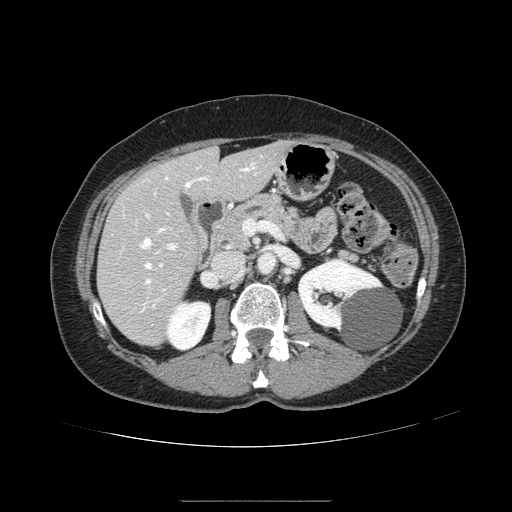
Abdomen, CT slice

Pancreas: bounding box bbox(207, 193, 300, 263); bbox(333, 250, 375, 270).